FLAIR MRI.
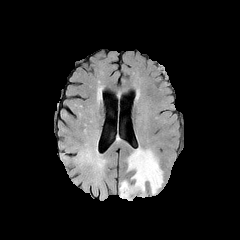
T1-weighted MR.
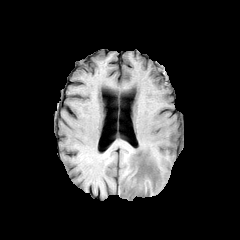
Post-contrast T1-weighted MR image.
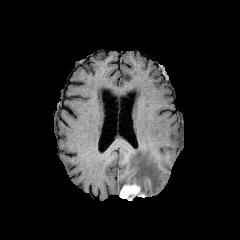
T2-weighted MR.
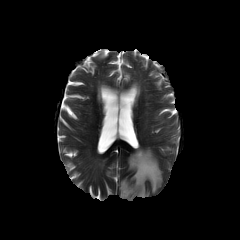
240x240. Head.
{
  "edema": [
    "128, 147, 162, 194"
  ],
  "enhancing_tumor": [
    "120, 184, 141, 200"
  ]
}